512x512 px; CT image; Abdomen

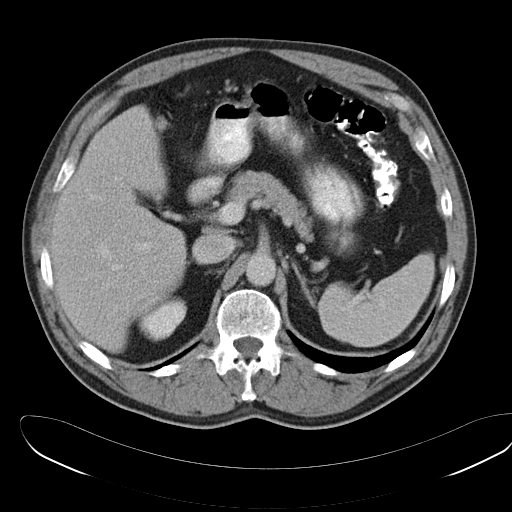 The spleen is located at (left=320, top=253, right=433, bottom=347).